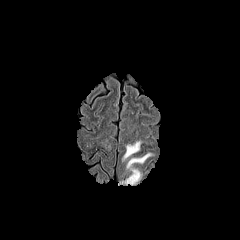
FLAIR MRI.
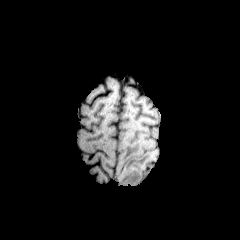
T1-weighted MRI.
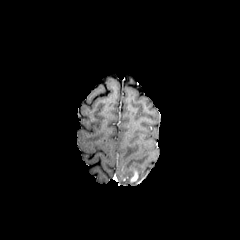
Same slice, post-contrast T1-weighted MRI.
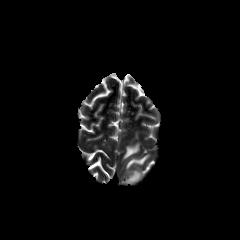
Same slice, T2-weighted MR image.
Brain.
edema: x1=118 y1=170 x2=143 y2=185, x1=124 y1=154 x2=151 y2=173, x1=122 y1=142 x2=139 y2=161 | enhancing tumor: x1=130 y1=170 x2=138 y2=182